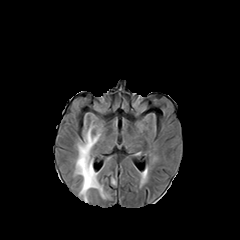
FLAIR MR.
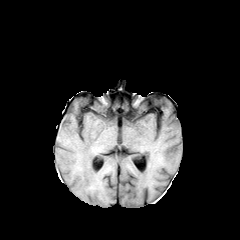
T1-weighted magnetic resonance of the same slice.
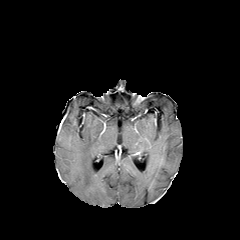
Same slice, post-contrast T1-weighted MRI.
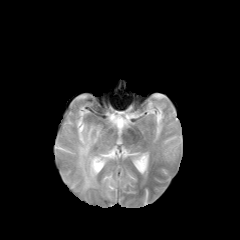
Same slice, T2-weighted MR.
Annotated regions:
- edema: box=[74, 126, 110, 201]